512x512; Image width 360 mm; CT image
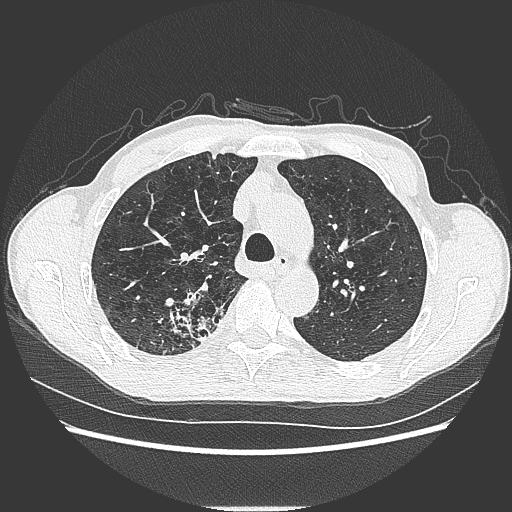

Lung tumor — 170:289:226:349.